Abdomen | CT image | Slice 6 of 89

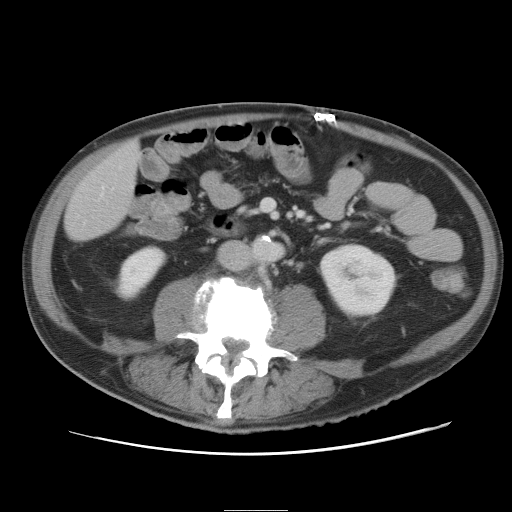

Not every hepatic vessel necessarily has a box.
{"hepatic_vessel": ["132 143 135 146"]}